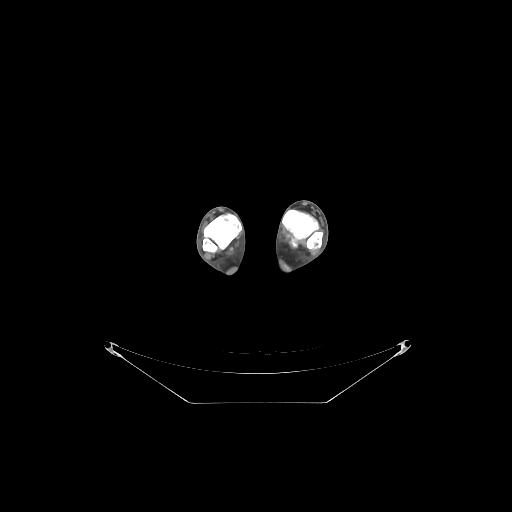

Image size 512x512, CT image

Bone: bounding box bbox=[202, 214, 241, 252]; bbox=[282, 210, 322, 249].